CT, Slice 29/85 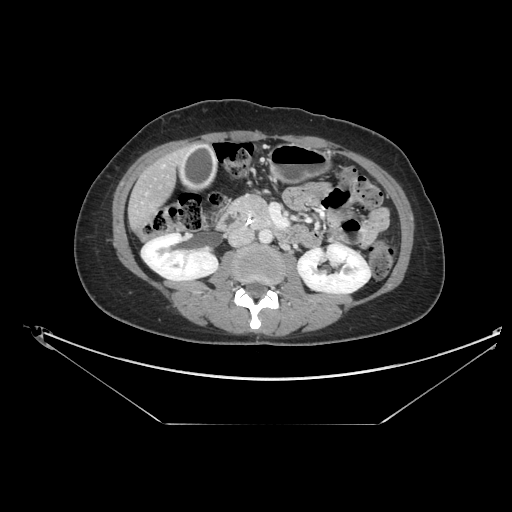 Findings:
• pancreas: bbox(233, 195, 271, 228)